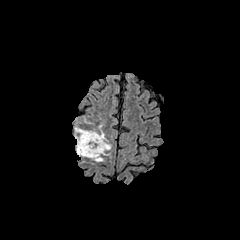
FLAIR MRI.
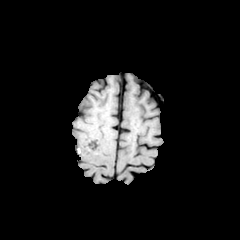
T1-weighted MR.
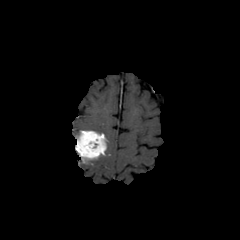
Same slice, post-contrast T1-weighted MR image.
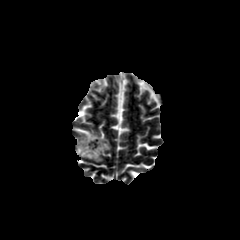
T2-weighted MRI.
enhancing_tumor:
  - bbox=[75, 130, 107, 161]
edema:
  - bbox=[74, 119, 95, 138]
  - bbox=[88, 140, 111, 162]
  - bbox=[96, 123, 105, 136]